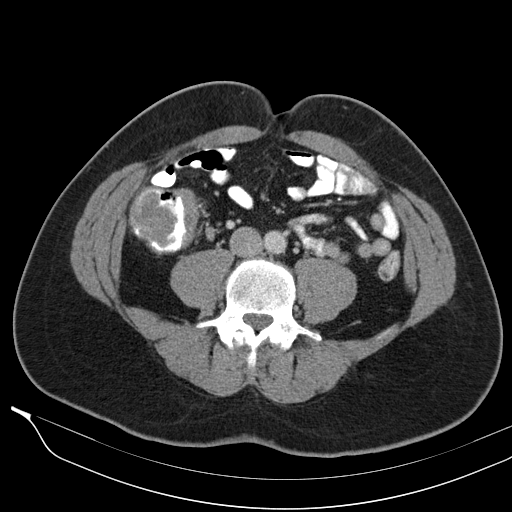

CT. Findings:
• colon tumor: 131:191:175:247, 173:189:197:248